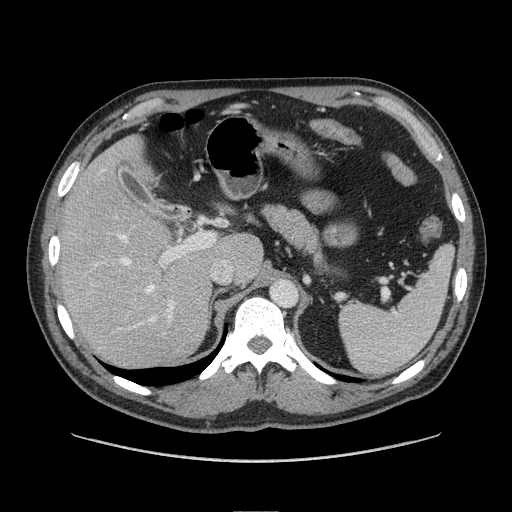 CT slice

Pancreas — (x1=255, y1=200, x2=340, y2=282).